Slice 65 of 155 | Head | Image size 240x240
FLAIR MR.
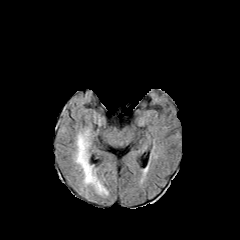
T1-weighted MR.
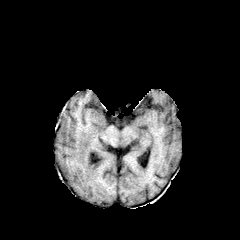
Post-contrast T1-weighted MR.
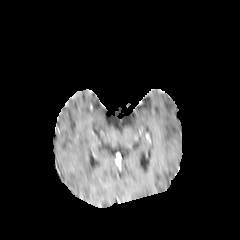
T2-weighted MR image.
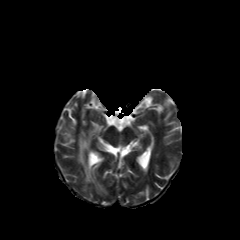
Edema at 73,130,107,195.